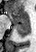 Hippocampus; Magnetic resonance
{
  "anterior_hippocampus": [
    "region(6, 10, 30, 24)"
  ],
  "posterior_hippocampus": [
    "region(16, 25, 30, 37)"
  ]
}